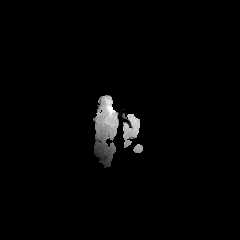
FLAIR MR.
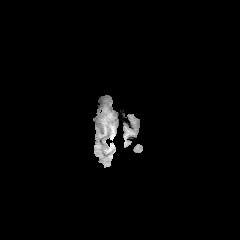
Same slice, T1-weighted MR image.
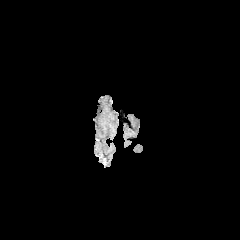
Post-contrast T1-weighted MR of the same slice.
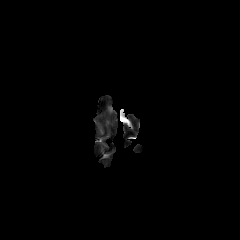
T2-weighted MR image.
Head
The edema is at 106,104,113,116.